Pelvis; CT
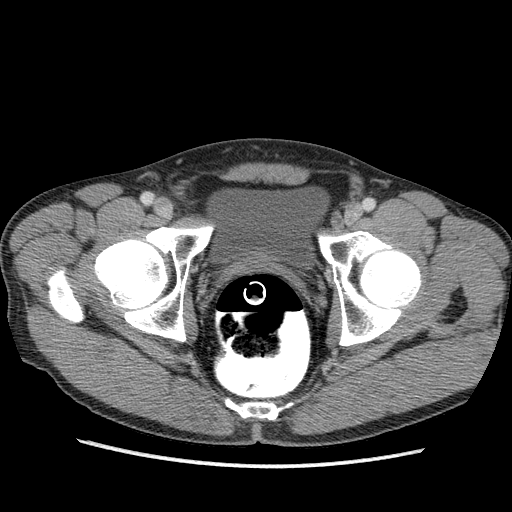

The urinary bladder is at [x1=205, y1=187, x2=328, y2=269].